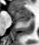

MRI slice
Anterior hippocampus: bounding box (x1=10, y1=9, x2=31, y2=20).
Posterior hippocampus: bounding box (x1=19, y1=21, x2=28, y2=22).